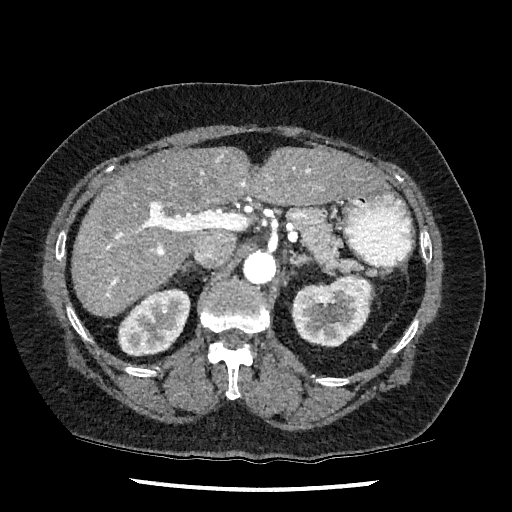 Liver | CT | Image size 512x512

Segmented structures:
- kidney: bbox=[119, 289, 189, 355]; bbox=[293, 276, 371, 345]
- liver: bbox=[71, 147, 387, 316]